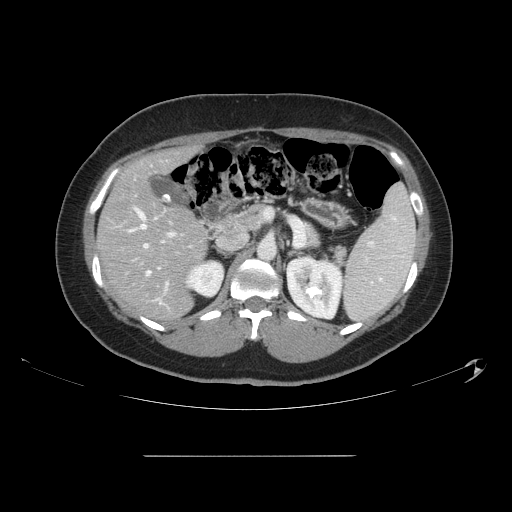 CT image

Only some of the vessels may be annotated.
hepatic vessel: 155 217 156 218, 146 271 150 275, 168 232 173 236, 165 286 166 291, 140 224 145 228, 135 208 143 218, 128 229 133 231, 144 244 147 247, 158 298 161 303